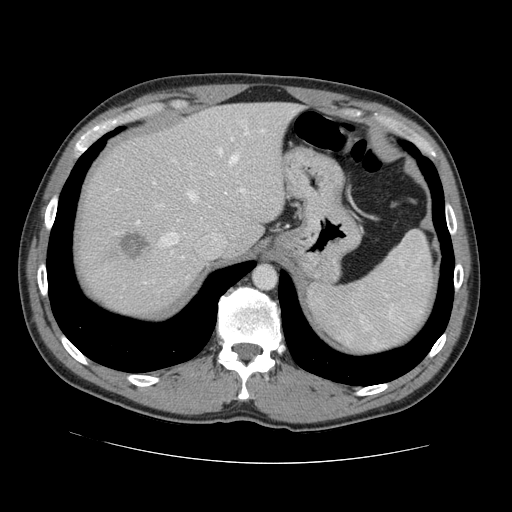

Computed tomography. 512x512 px. Liver.

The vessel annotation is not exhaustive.
Liver tumor: 119:230:147:261.
Top 15 of 21 hepatic vessel regions: 188:191:196:202, 158:232:177:245, 216:147:221:154, 236:188:244:193, 180:256:183:258, 230:154:237:163, 260:130:264:133, 113:232:120:233, 156:204:163:206, 230:137:232:140, 169:251:172:255, 227:129:229:132, 136:221:138:224, 239:120:247:134, 171:158:175:161.